Slice index 73, Head
FLAIR MR image.
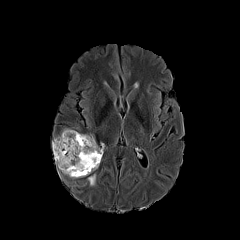
T1-weighted MRI.
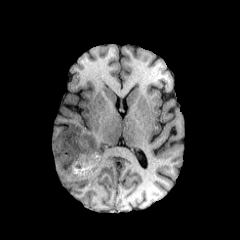
Post-contrast T1-weighted MR image.
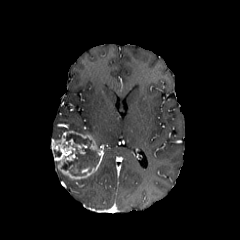
T2-weighted MR image.
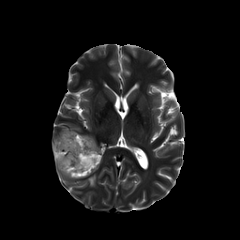
edema: 87,175,95,186 | enhancing tumor: 52,131,103,179; 75,143,87,154 | non-enhancing tumor core: 60,133,100,176